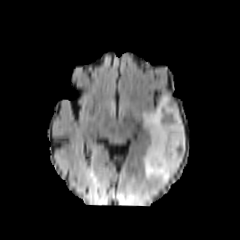
FLAIR MR.
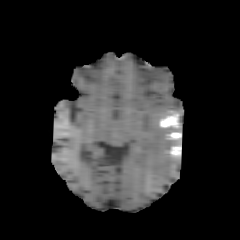
Same slice, T1-weighted MR image.
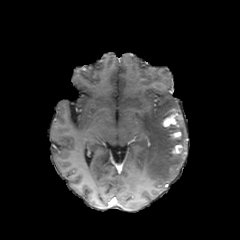
Post-contrast T1-weighted magnetic resonance.
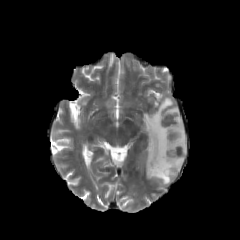
T2-weighted MR image.
Head.
Enhancing tumor = 172,144,182,154; 162,111,179,127; 170,131,180,139.
Edema = 142,94,186,184.